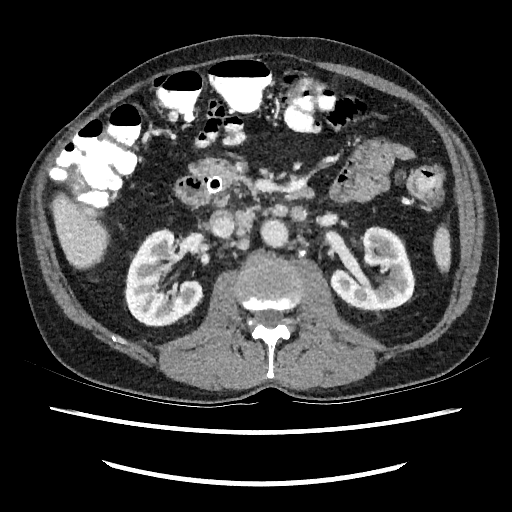
CT image | Image size 512x512
liver: rect(53, 196, 106, 267) | kidney: rect(126, 230, 201, 325); rect(331, 228, 413, 308)